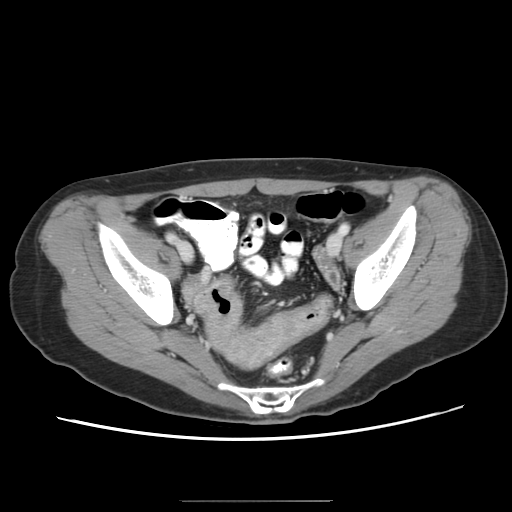
CT image | 512x512 px

colon tumor: (x1=194, y1=276, x2=328, y2=370)